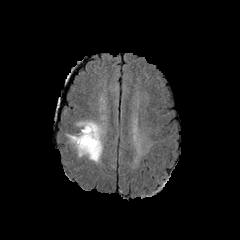
FLAIR MRI.
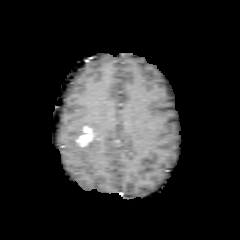
Same slice, T1-weighted magnetic resonance.
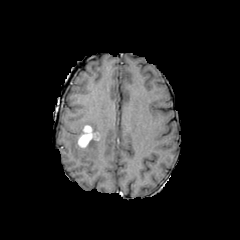
Post-contrast T1-weighted MR.
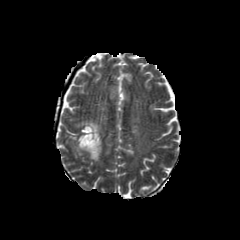
T2-weighted MR image.
Image size 240x240
edema:
  - [68, 134, 102, 161]
  - [78, 121, 101, 137]
enhancing_tumor:
  - [77, 124, 99, 148]